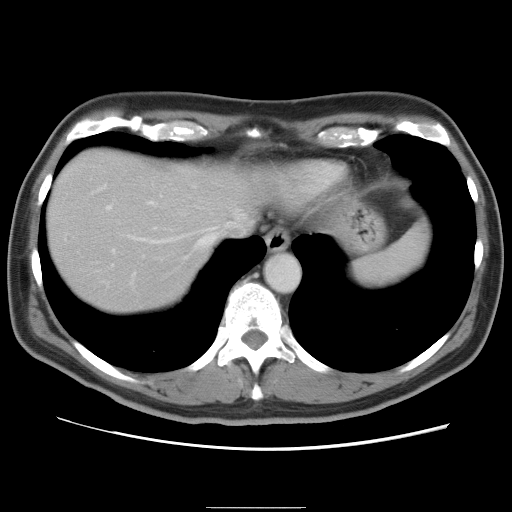 CT scan slice
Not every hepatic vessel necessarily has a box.
hepatic vessel: x1=196 y1=228 x2=206 y2=246, x1=153 y1=227 x2=154 y2=228, x1=106 y1=204 x2=111 y2=209, x1=112 y1=249 x2=114 y2=251, x1=131 y1=271 x2=135 y2=281, x1=212 y1=226 x2=215 y2=227, x1=111 y1=264 x2=112 y2=265, x1=184 y1=255 x2=186 y2=257, x1=148 y1=200 x2=153 y2=203, x1=234 y1=209 x2=241 y2=216, x1=97 y1=184 x2=105 y2=190